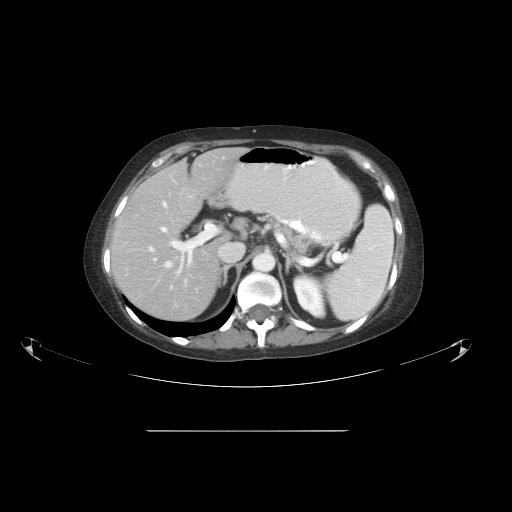
Abdomen | CT slice | Image size 512x512
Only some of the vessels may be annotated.
{
  "hepatic_vessel": [
    "<bbox>170, 286, 172, 288</bbox>",
    "<bbox>218, 249, 219, 255</bbox>",
    "<bbox>196, 288, 197, 289</bbox>",
    "<bbox>175, 249, 192, 275</bbox>",
    "<bbox>153, 258, 156, 261</bbox>",
    "<bbox>184, 279, 186, 284</bbox>",
    "<bbox>149, 247, 153, 251</bbox>",
    "<bbox>170, 240, 176, 248</bbox>",
    "<bbox>189, 195, 192, 197</bbox>",
    "<bbox>163, 202, 167, 207</bbox>",
    "<bbox>165, 261, 171, 267</bbox>",
    "<bbox>161, 227, 166, 232</bbox>"
  ]
}